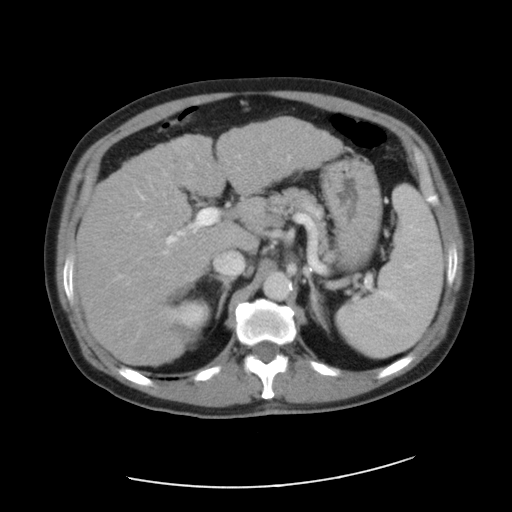
Image size 512x512; CT slice; Liver
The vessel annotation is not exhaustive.
Hepatic vessel — (197, 209, 216, 224), (189, 164, 191, 168), (136, 190, 143, 198), (148, 224, 151, 226), (136, 213, 139, 215), (167, 238, 173, 243), (163, 251, 168, 254), (287, 156, 289, 158).